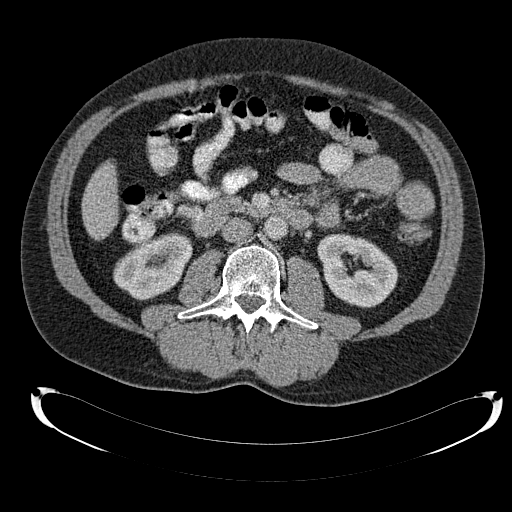

Computed tomography
liver:
  - 82,165,117,238
kidney:
  - 114,235,191,299
  - 318,234,397,306